T2-weighted MR.
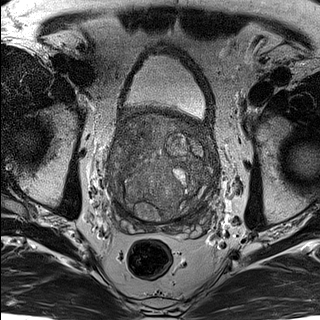
ADC magnetic resonance.
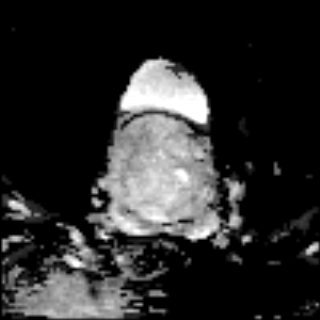
Prostate transition zone at [111,115,218,221].